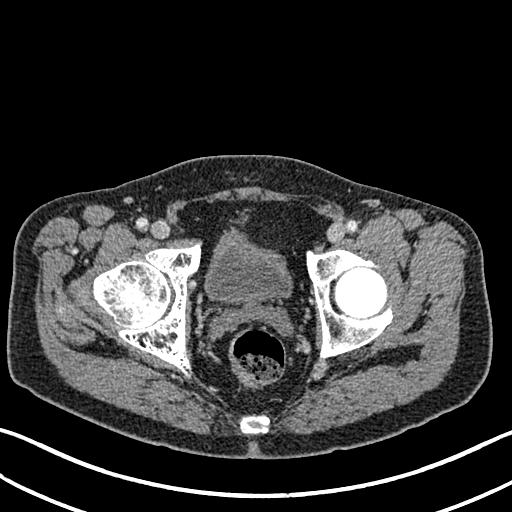

CT image, Pelvis

<segmentation>
  <urinary_bladder>(left=204, top=231, right=291, bottom=306)</urinary_bladder>
</segmentation>